Cardiac; Slice 56/120; MRI
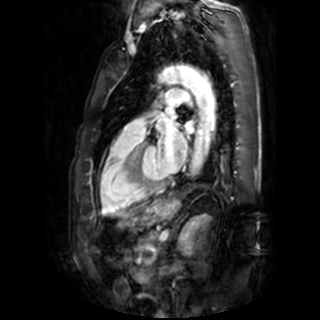 left atrium: box(167, 109, 176, 118); box(185, 122, 194, 133); box(156, 118, 186, 171)